Lower abdomen | 512x512 | CT 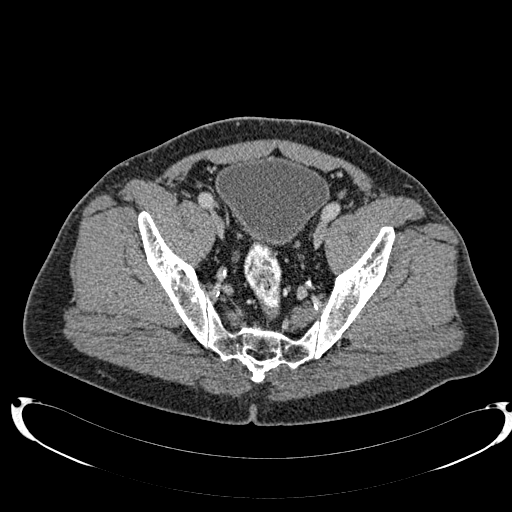

The urinary bladder is located at (217, 155, 329, 246).